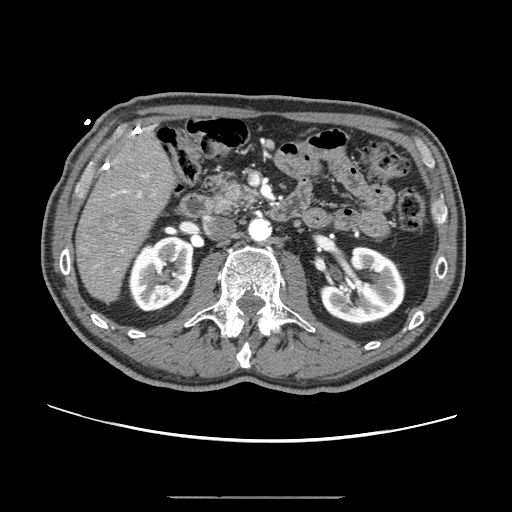

CT image
Segmented structures:
• pancreas: [208,175,263,212]